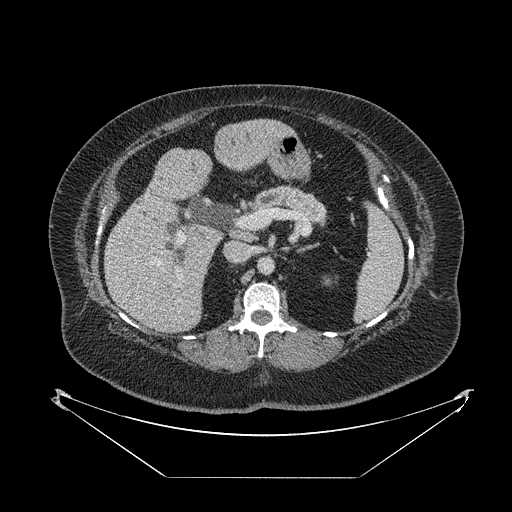 Computed tomography.
pancreas:
  - box=[250, 184, 327, 226]